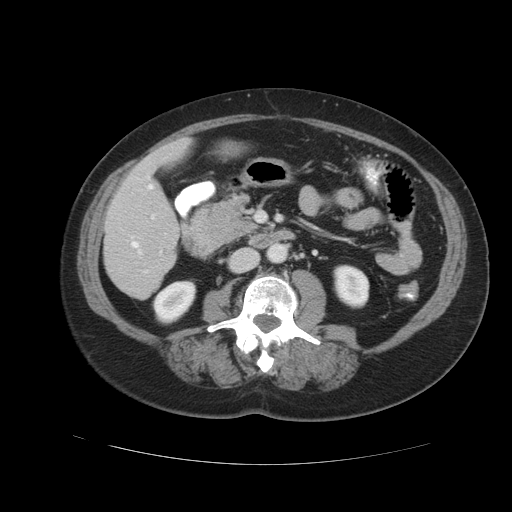
Abdomen. CT image. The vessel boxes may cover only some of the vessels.
3 hepatic vessel regions are bounded by x1=132, y1=242, x2=137, y2=246; x1=148, y1=185, x2=152, y2=188; x1=152, y1=216, x2=153, y2=218.